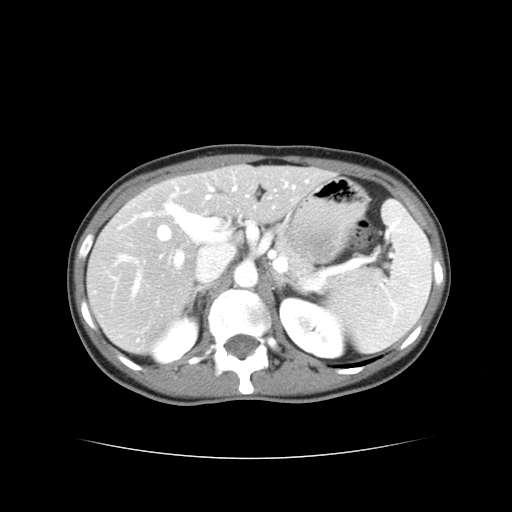
Computed tomography

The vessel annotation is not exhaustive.
Segmented structures:
• hepatic vessel: bbox(167, 204, 172, 212); bbox(159, 227, 169, 239); bbox(234, 187, 236, 189); bbox(175, 253, 183, 263); bbox(249, 222, 251, 223); bbox(179, 220, 181, 222); bbox(207, 197, 209, 199); bbox(144, 213, 150, 216); bbox(210, 188, 212, 190)